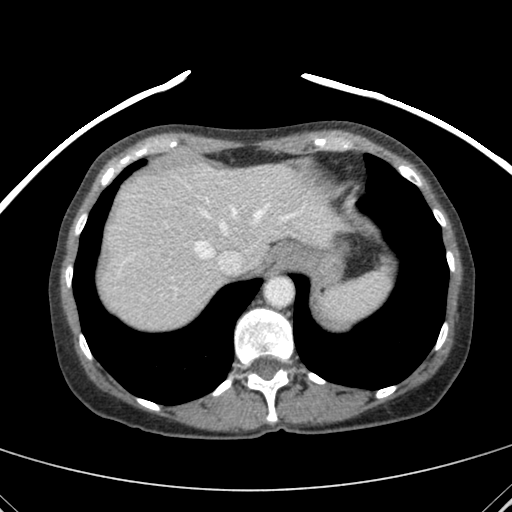

CT slice | 512x512 px
liver: l=100, t=156, r=338, b=329